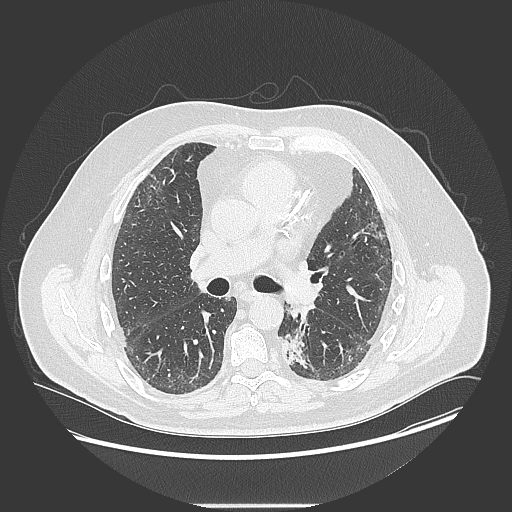 Chest; CT
The lung tumor is at (left=279, top=301, right=320, bottom=372).